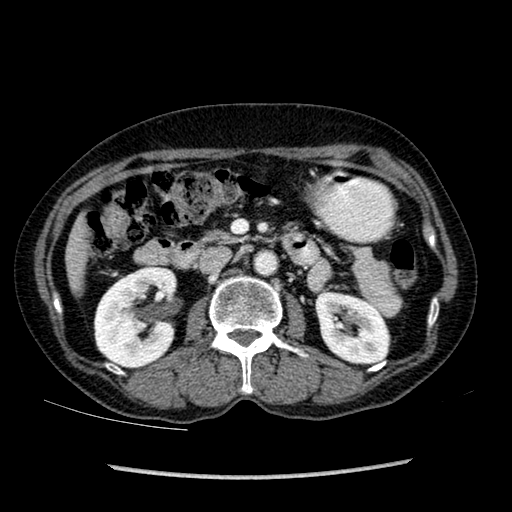 CT scan slice
kidney: <box>317,294,388,362</box>, <box>95,267,175,366</box> | liver: <box>68,218,88,285</box>